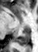

MRI slice. 38x52.
Annotated regions:
- posterior hippocampus: [15,28,30,45]